CT scan slice | 512x512 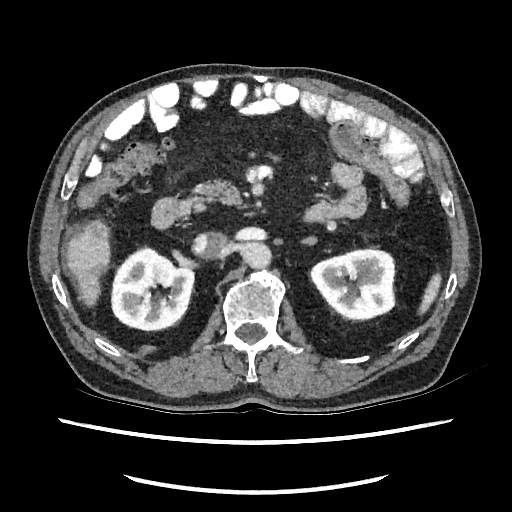

Segmented structures:
* kidney: 311:248:394:320, 111:246:194:330
* liver lesion: 93:224:102:237, 92:264:104:275
* liver: 67:221:109:303